Slice index 148 | Image size 512x512 | Image width 404 mm | CT scan slice
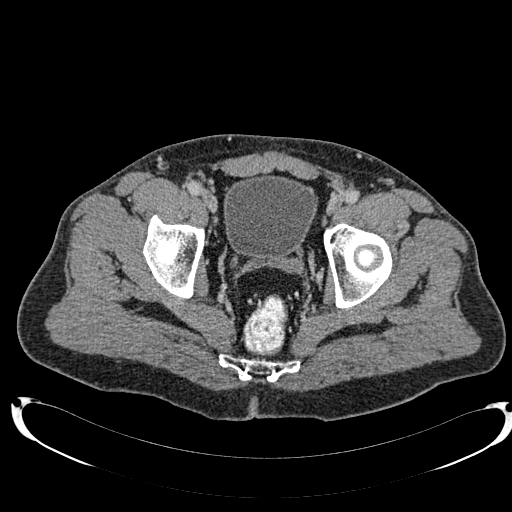
Urinary bladder — [224, 174, 317, 266].